Slice index 69; CT image

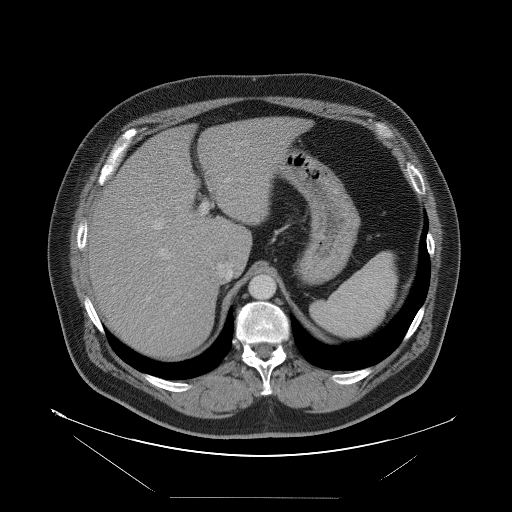 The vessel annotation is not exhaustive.
Hepatic vessel: bounding box (left=235, top=153, right=237, bottom=155), (left=112, top=287, right=114, bottom=290), (left=225, top=177, right=231, bottom=181), (left=167, top=266, right=174, bottom=269), (left=217, top=263, right=228, bottom=269), (left=145, top=296, right=149, bottom=300), (left=173, top=312, right=174, bottom=313), (left=201, top=202, right=207, bottom=215), (left=154, top=219, right=161, bottom=228), (left=139, top=221, right=143, bottom=223), (left=160, top=248, right=170, bottom=258).